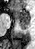

MR
<segmentation>
  <anterior_hippocampus><box>10,8,29,20</box></anterior_hippocampus>
  <posterior_hippocampus><box>18,21,29,29</box></posterior_hippocampus>
</segmentation>